CT slice
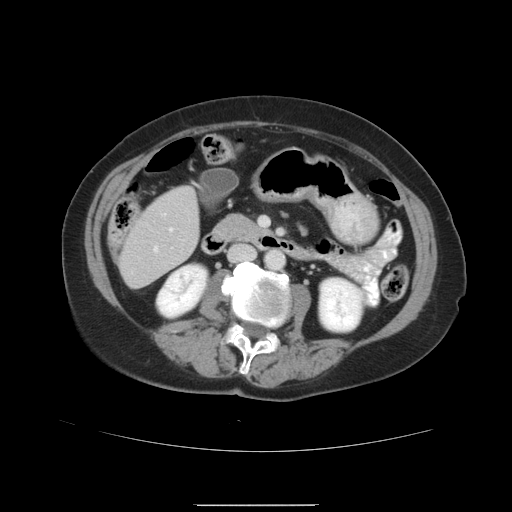
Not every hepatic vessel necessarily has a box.
Hepatic vessel: region(162, 213, 166, 216); region(170, 228, 172, 231); region(154, 247, 158, 251).